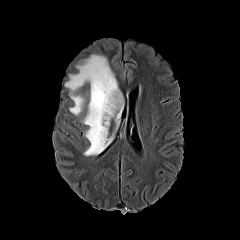
FLAIR MRI.
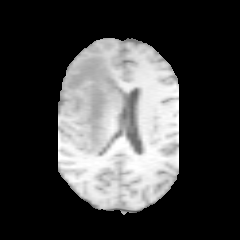
T1-weighted magnetic resonance.
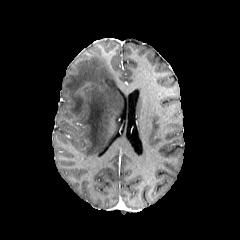
Post-contrast T1-weighted MR image.
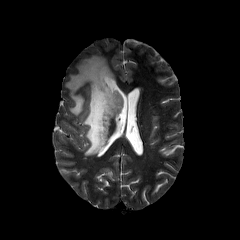
Same slice, T2-weighted MR.
Edema — bbox=[64, 55, 122, 156].